Slice 57 of 155
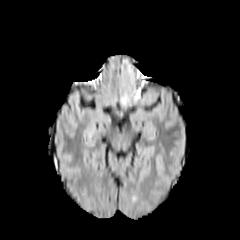
FLAIR MR.
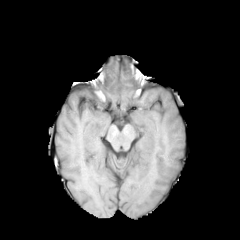
T1-weighted MRI.
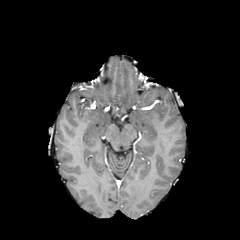
Post-contrast T1-weighted MR of the same slice.
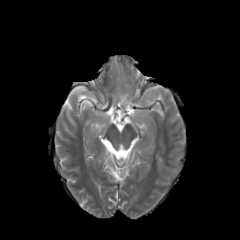
Same slice, T2-weighted MR.
Findings:
• edema: {"x1": 123, "y1": 93, "x2": 130, "y2": 104}